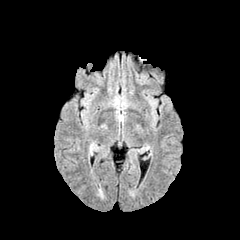
FLAIR MRI.
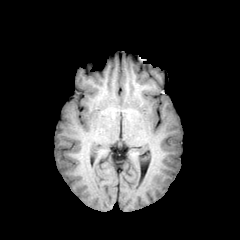
Same slice, T1-weighted magnetic resonance.
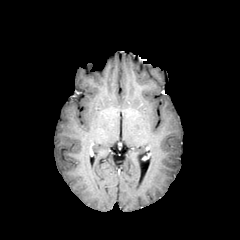
Post-contrast T1-weighted magnetic resonance.
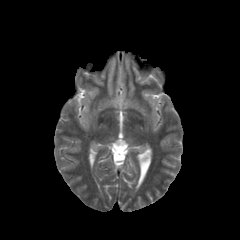
T2-weighted MR image.
Head
edema: [113, 96, 128, 108]